240x240
FLAIR MR image.
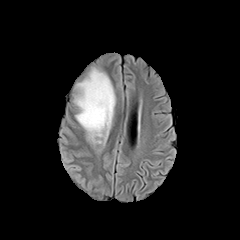
T1-weighted MR image.
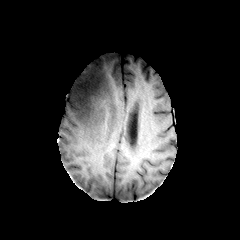
Post-contrast T1-weighted MR image.
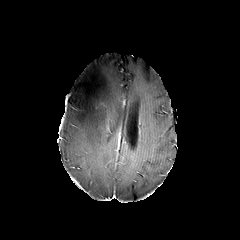
T2-weighted MR.
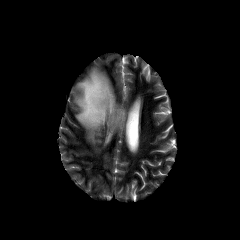
The non-enhancing tumor core is at (left=89, top=80, right=97, bottom=103). The edema is located at (left=73, top=67, right=115, bottom=145).